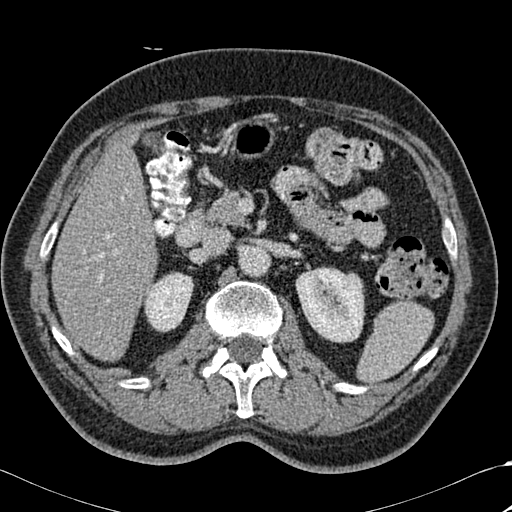 Image size 512x512, Computed tomography
7 bone regions appear at x1=203, y1=281, x2=285, y2=417; x1=444, y1=220, x2=456, y2=256; x1=336, y1=383, x2=364, y2=393; x1=414, y1=348, x2=436, y2=369; x1=41, y1=225, x2=56, y2=256; x1=53, y1=328, x2=71, y2=353; x1=121, y1=378, x2=148, y2=388. 2 kidney regions are located at x1=296, y1=268, x2=363, y2=341; x1=146, y1=273, x2=192, y2=330. The liver is bounded by x1=52, y1=145, x2=154, y2=360.